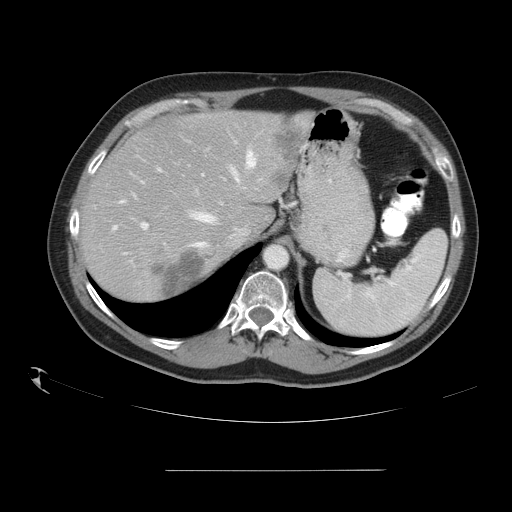 CT image. Abdomen. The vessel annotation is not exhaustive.
Liver tumor: bounding box (275,131,301,184), (151,253,209,294).
Hepatic vessel: bounding box (246,150,255,168), (202,173,203,175), (234,141,236,143), (141,222,147,229), (230,166,238,180), (193,212,215,221).